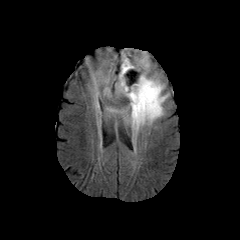
FLAIR MRI.
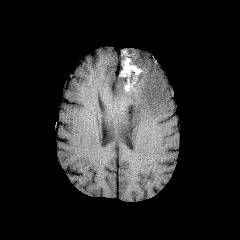
T1-weighted magnetic resonance.
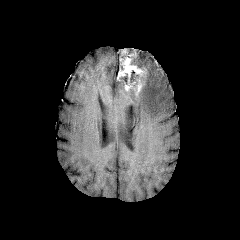
Post-contrast T1-weighted magnetic resonance of the same slice.
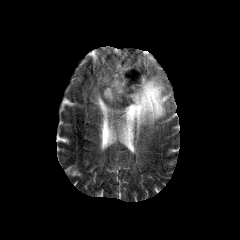
T2-weighted magnetic resonance of the same slice.
Image size 240x240.
Edema: bounding box (103,52,170,147).
Non-enhancing tumor core: bounding box (116,51,145,98).
Enhancing tumor: bounding box (118,58,144,76).